FLAIR MR.
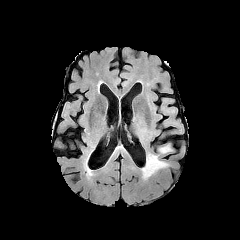
T1-weighted magnetic resonance.
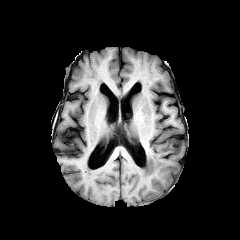
Post-contrast T1-weighted MR image.
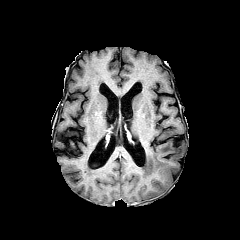
T2-weighted MR image.
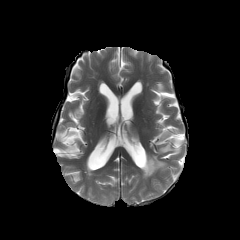
Brain
2 edema regions are bounded by rect(141, 152, 168, 179); rect(159, 143, 173, 153).